FLAIR MR.
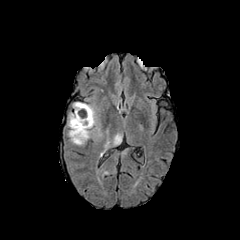
T1-weighted magnetic resonance.
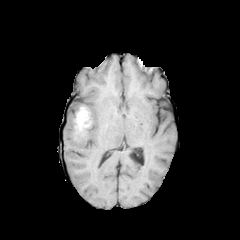
Post-contrast T1-weighted MR image.
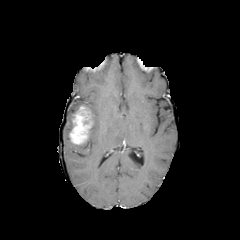
T2-weighted magnetic resonance.
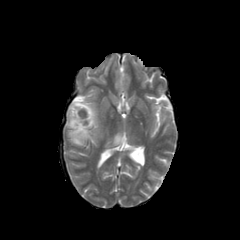
Image size 240x240; Brain
3 edema regions are bounded by box=[73, 102, 97, 138]; box=[68, 112, 73, 128]; box=[113, 133, 122, 144]. The enhancing tumor lies within box=[69, 113, 92, 144]. The non-enhancing tumor core is bounded by box=[75, 106, 94, 125].